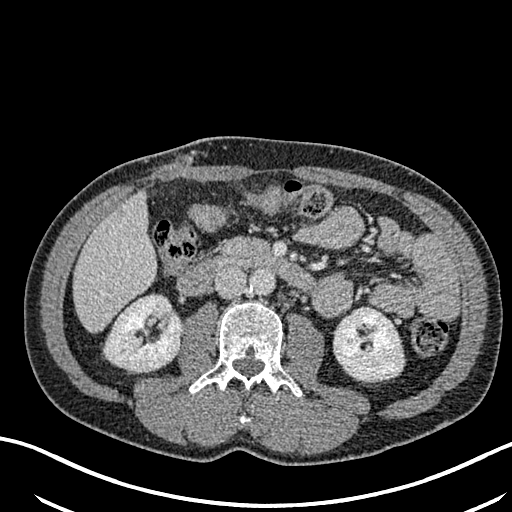
CT image. 512x512 px. Liver: bounding box box(73, 193, 154, 330).
Kidney: bounding box box(334, 308, 403, 380); box(106, 295, 180, 371).
Focal liver lesion: bounding box box(114, 209, 125, 222).